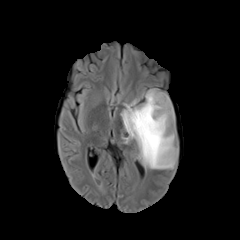
FLAIR MR image.
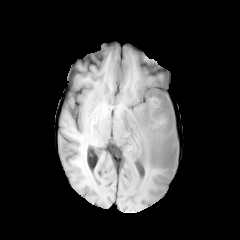
T1-weighted MR image of the same slice.
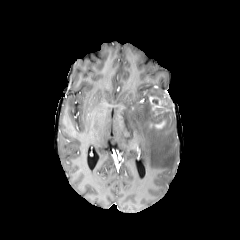
Same slice, post-contrast T1-weighted MR image.
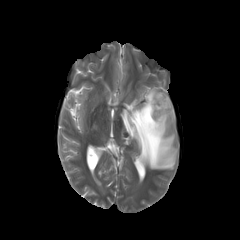
T2-weighted MRI.
Edema: bounding box [120,85,178,172].
Non-enhancing tumor core: bounding box [147,87,175,130].
Enhancing tumor: bounding box [149,96,162,109].